CT scan slice | Field of view 400x400 mm | Slice 337/781
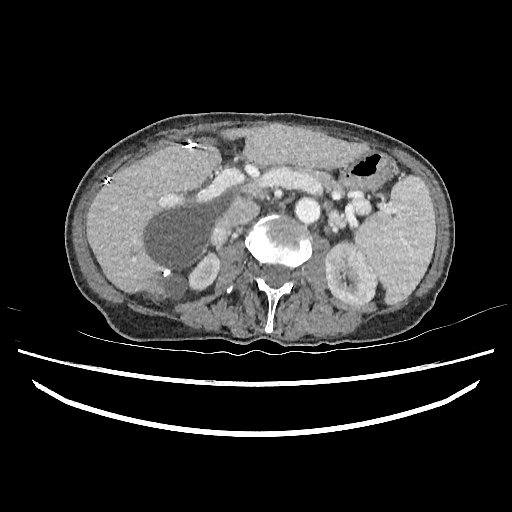

2 kidney regions are bounded by [189,253,219,288], [325,244,375,305]. 2 liver lesion regions are located at [161,274,186,298], [143,189,233,269]. 3 liver regions are located at [223,126,366,168], [226,186,237,200], [86,144,221,299].